Computed tomography. Thorax. Slice 432 of 605. Image width 434 mm. 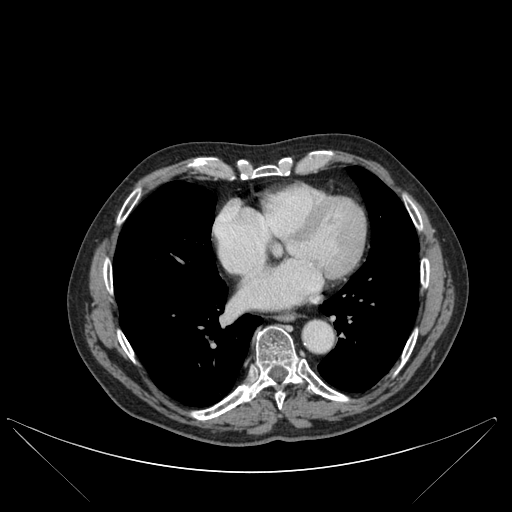 <segmentation>
  <lung>[318, 166, 419, 392], [113, 181, 262, 405]</lung>
  <bone>[117, 192, 138, 223], [192, 326, 348, 419], [309, 152, 330, 155], [103, 260, 112, 292], [405, 197, 422, 229], [421, 259, 429, 287], [400, 330, 417, 366], [241, 167, 288, 179], [117, 331, 134, 360], [188, 159, 215, 166]</bone>
</segmentation>